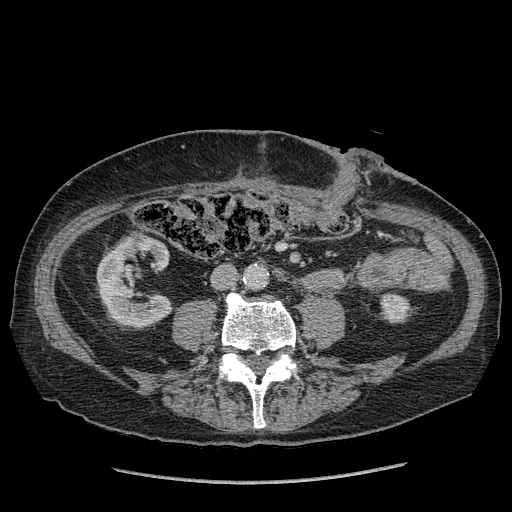

Image size 512x512; CT; Abdomen
2 kidney regions appear at [380, 294, 409, 322], [97, 238, 171, 326].